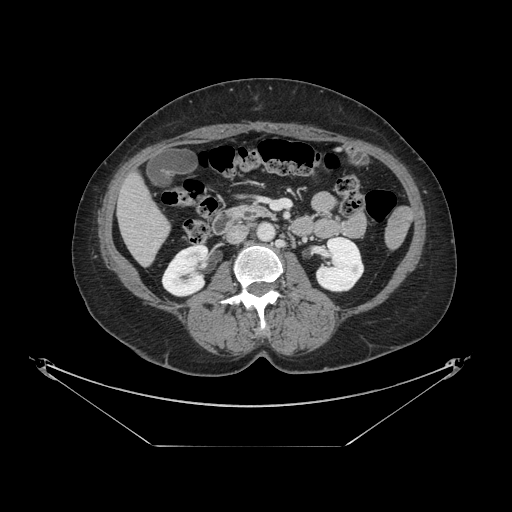

Image size 512x512 | CT scan slice
The pancreas lies within [249, 205, 272, 216].